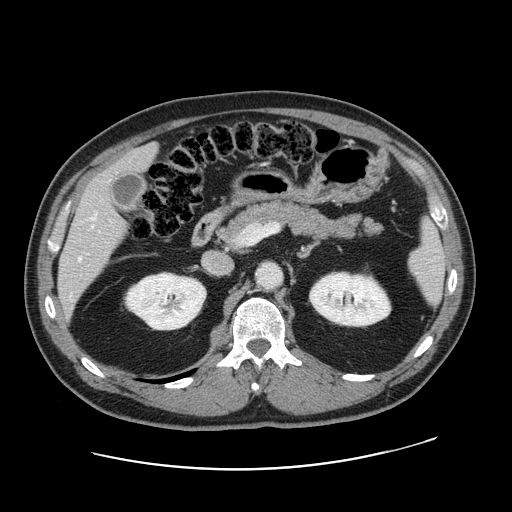 512x512; Liver; CT slice
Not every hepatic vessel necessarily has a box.
6 hepatic vessel regions appear at [149,144,156,149], [89,211,96,220], [119,218,124,225], [78,257,81,260], [65,309,69,312], [91,224,93,226].